FLAIR MRI.
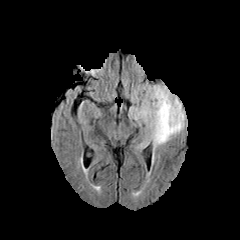
T1-weighted MR.
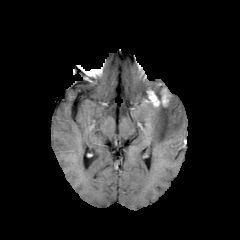
Post-contrast T1-weighted MR.
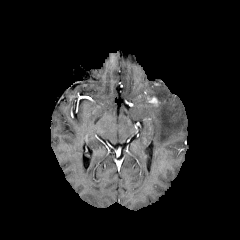
T2-weighted MR image.
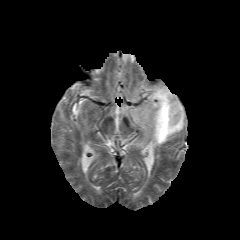
Brain
{
  "enhancing_tumor": [
    "(left=145, top=90, right=159, bottom=108)"
  ],
  "edema": [
    "(left=128, top=85, right=185, bottom=148)"
  ]
}